Slice 97/155
FLAIR MR.
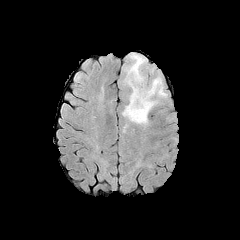
T1-weighted MR image.
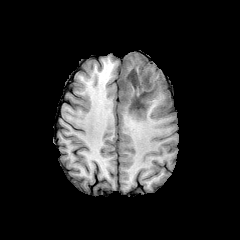
Post-contrast T1-weighted MRI.
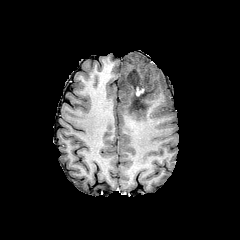
T2-weighted MR.
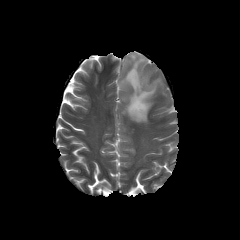
Segmented structures:
- non-enhancing tumor core: {"x1": 126, "y1": 70, "x2": 150, "y2": 109}
- edema: {"x1": 120, "y1": 53, "x2": 167, "y2": 124}